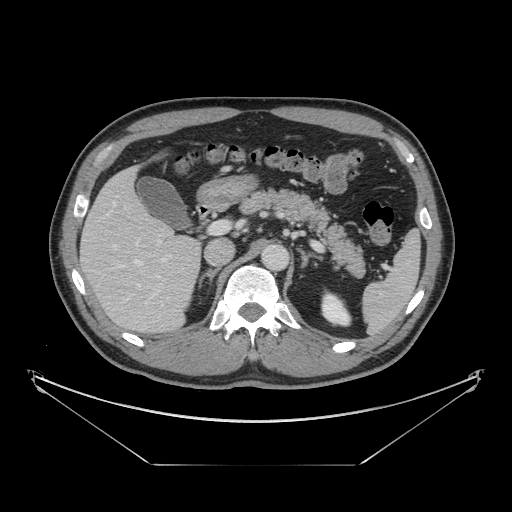 Abdomen. CT slice. Pancreas: box=[239, 188, 364, 276].